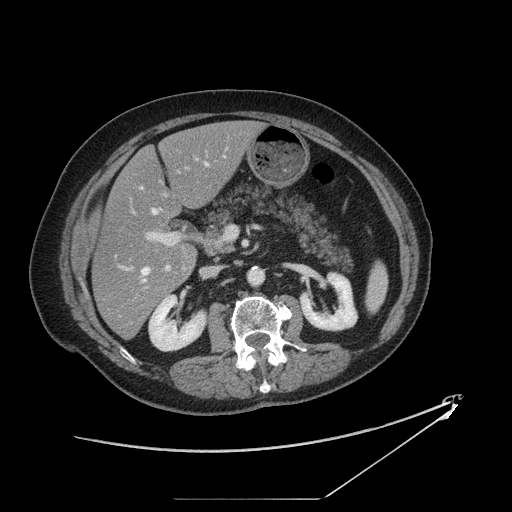 Image size 512x512, CT image
<segmentation>
  <pancreas>x1=200 y1=183 x2=355 y2=275</pancreas>
</segmentation>